Head | 240x240 | Slice 91/155
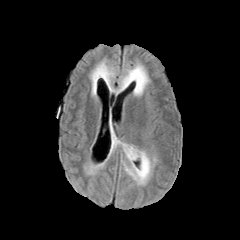
FLAIR MR.
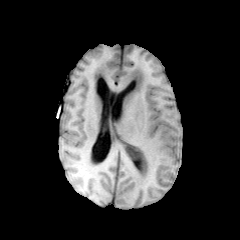
T1-weighted MRI of the same slice.
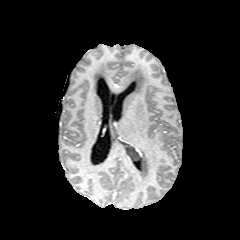
Post-contrast T1-weighted MRI.
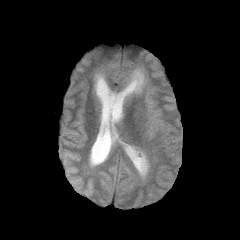
T2-weighted MR image of the same slice.
Edema: [x1=110, y1=126, x2=127, y2=161], [x1=112, y1=63, x2=149, y2=96], [x1=92, y1=70, x2=100, y2=80], [x1=121, y1=150, x2=151, y2=184].
Non-enhancing tumor core: [x1=123, y1=145, x2=147, y2=176].